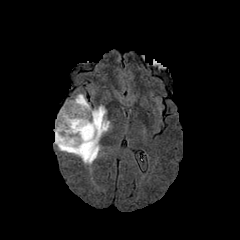
FLAIR MR.
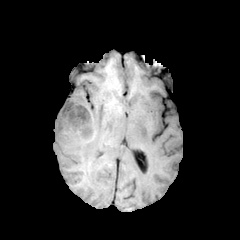
T1-weighted MR.
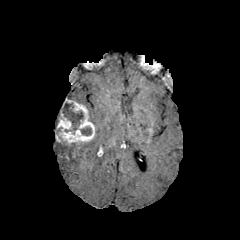
Post-contrast T1-weighted MRI of the same slice.
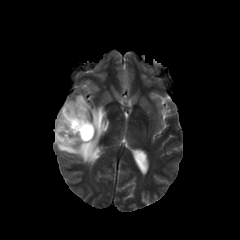
T2-weighted MRI.
The enhancing tumor lies within bbox=[56, 100, 94, 142]. The edema is bounded by bbox=[54, 93, 110, 165]. 2 non-enhancing tumor core regions appear at bbox=[61, 103, 92, 136]; bbox=[57, 127, 67, 142].